FLAIR MRI.
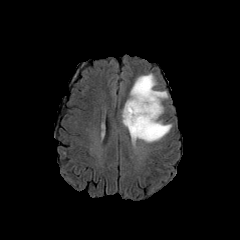
T1-weighted MRI.
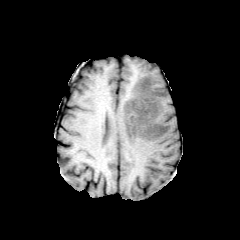
Post-contrast T1-weighted MR image.
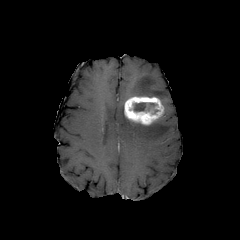
T2-weighted MR.
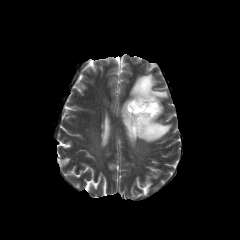
The non-enhancing tumor core is bounded by 134:103:145:111. 2 edema regions are bounded by 122:110:172:144, 130:73:167:101. The enhancing tumor appears at 123:95:164:126.